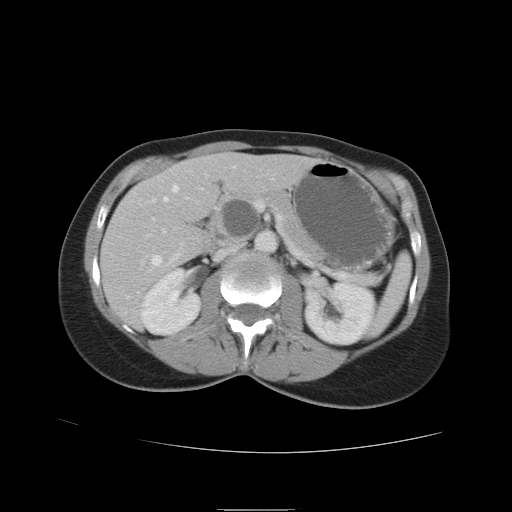 Abdomen. CT slice.
pancreas:
  - bbox=[206, 190, 328, 264]
pancreatic_tumor:
  - bbox=[222, 200, 258, 237]